Slice index 62 | Field of view 240x240 mm
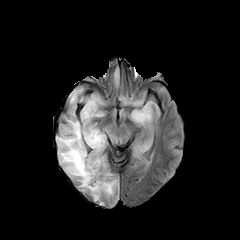
FLAIR magnetic resonance.
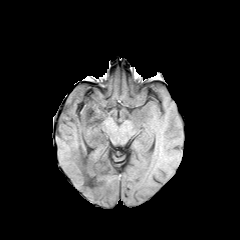
T1-weighted MR.
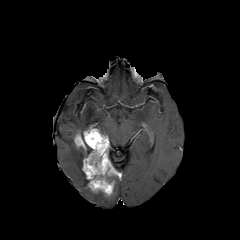
Same slice, post-contrast T1-weighted magnetic resonance.
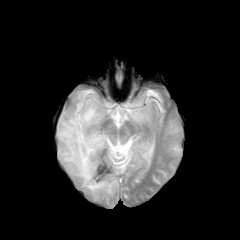
T2-weighted MRI of the same slice.
Segmented structures:
- enhancing tumor: (74, 125, 114, 195)
- edema: (135, 143, 150, 153), (124, 98, 151, 125), (56, 91, 103, 200)
- non-enhancing tumor core: (79, 146, 92, 166), (96, 158, 119, 187)